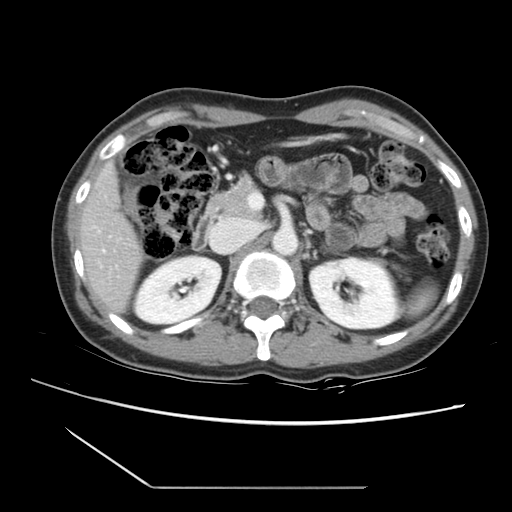
512x512; CT; Liver
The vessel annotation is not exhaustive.
Hepatic vessel = (103, 250, 104, 252), (92, 226, 99, 232), (99, 263, 101, 266).